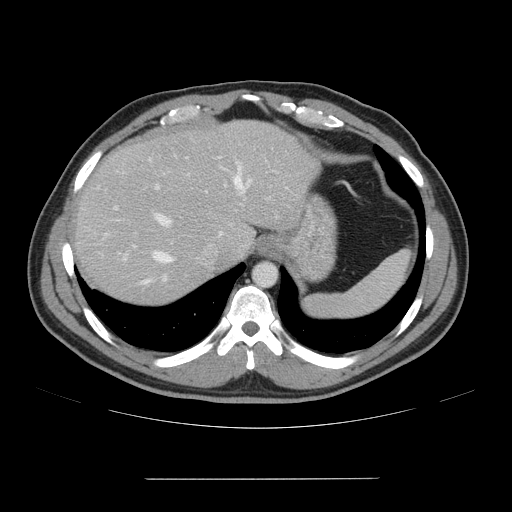 CT scan slice
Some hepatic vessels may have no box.
14 hepatic vessel regions are located at x1=153 y1=251 x2=171 y2=262, x1=220 y1=167 x2=225 y2=169, x1=142 y1=280 x2=149 y2=283, x1=114 y1=206 x2=117 y2=209, x1=247 y1=179 x2=250 y2=184, x1=122 y1=172 x2=124 y2=173, x1=163 y1=276 x2=166 y2=280, x1=266 y1=198 x2=268 y2=200, x1=155 y1=185 x2=158 y2=188, x1=105 y1=233 x2=108 y2=236, x1=244 y1=197 x2=245 y2=198, x1=155 y1=214 x2=170 y2=224, x1=122 y1=255 x2=126 y2=260, x1=234 y1=162 x2=244 y2=193.